Computed tomography

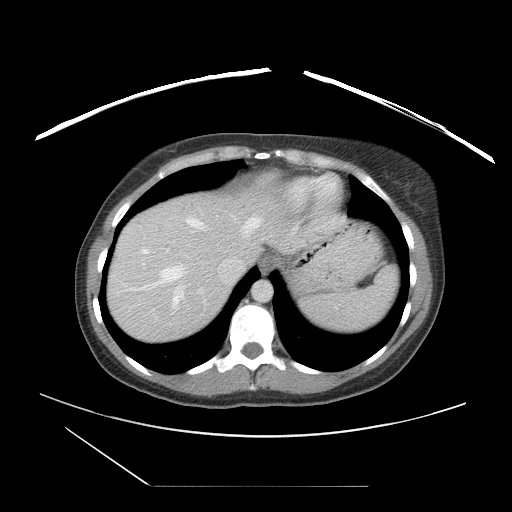 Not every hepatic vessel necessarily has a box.
9 hepatic vessel regions are located at [127,265,185,290], [241,215,261,239], [166,249,168,250], [218,258,242,282], [187,217,203,228], [218,235,219,236], [173,287,183,309], [142,249,147,253], [233,216,237,222].